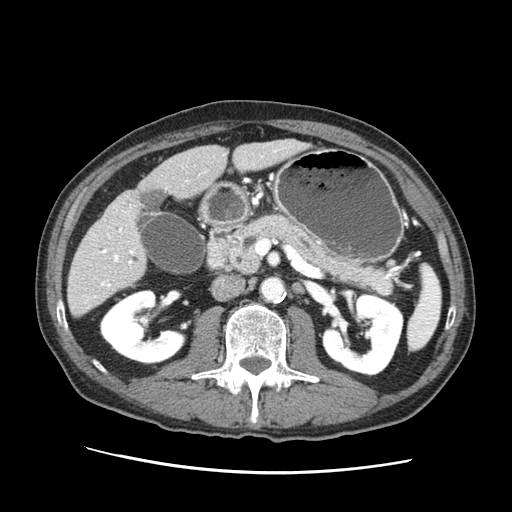

CT slice.

pancreatic tumor: <box>220,247,231,258</box> | pancreas: <box>226,218,393,295</box>